240x240.
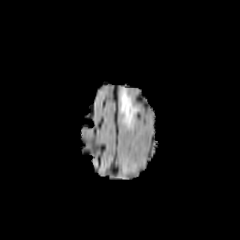
FLAIR MR image.
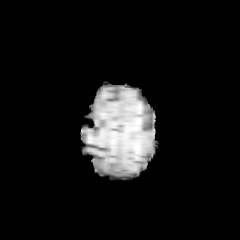
T1-weighted MR.
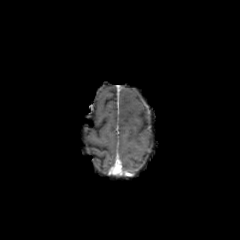
Same slice, post-contrast T1-weighted magnetic resonance.
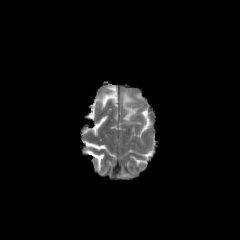
Same slice, T2-weighted MRI.
edema: box=[120, 91, 137, 124]